Slice 13/43; MRI; Image width 36 mm

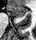
<segmentation>
  <anterior_hippocampus>rect(8, 6, 26, 17)</anterior_hippocampus>
</segmentation>